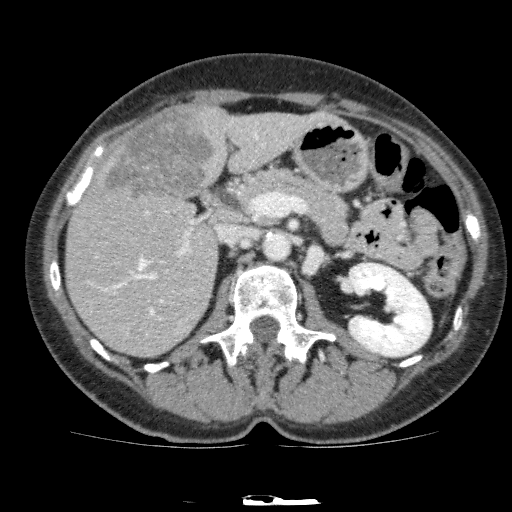

CT | 512x512 px

The liver lesion appears at x1=100, y1=106, x2=214, y2=201. The liver lies within x1=65, y1=106, x2=343, y2=358. The kidney is located at x1=349, y1=263, x2=431, y2=356.